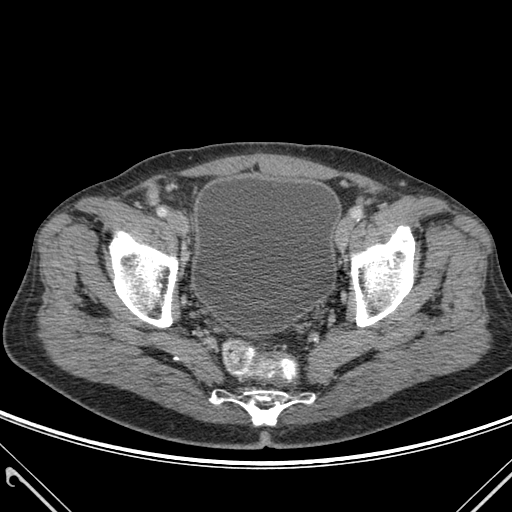

CT scan slice.
<segmentation>
  <urinary_bladder>box=[194, 178, 338, 323]</urinary_bladder>
  <bone>box=[210, 391, 314, 424]; box=[110, 231, 177, 327]; box=[351, 226, 414, 326]</bone>
</segmentation>